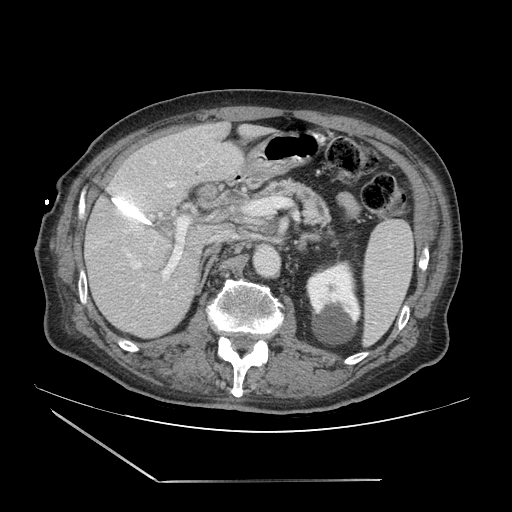 Abdomen. Computed tomography.
{
  "pancreas": [
    "rect(263, 179, 332, 230)"
  ]
}